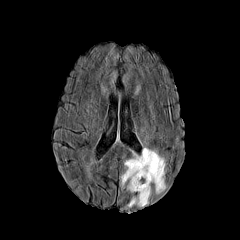
FLAIR magnetic resonance.
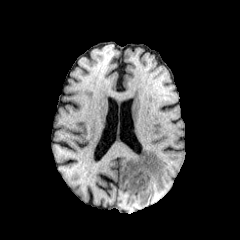
Same slice, T1-weighted MR.
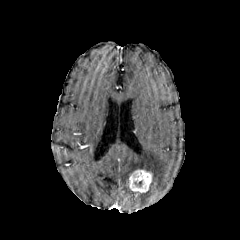
Post-contrast T1-weighted MR image of the same slice.
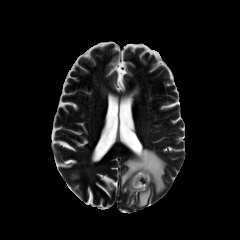
T2-weighted MRI.
Brain
Annotated regions:
* edema: (125,186,151,209), (119,147,165,193)
* non-enhancing tumor core: (133,180,143,188)
* enhancing tumor: (129,169,153,193)